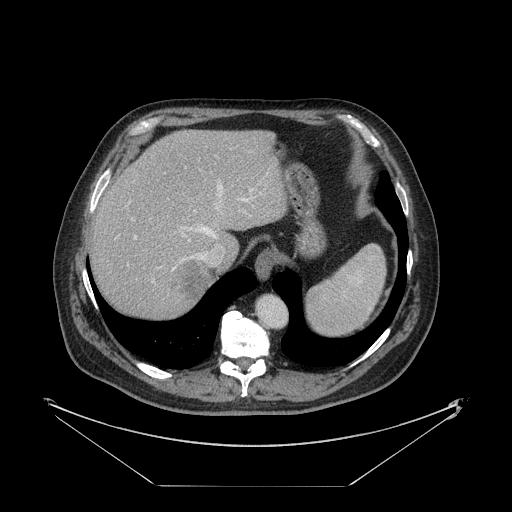
512x512 px; Liver; CT scan slice
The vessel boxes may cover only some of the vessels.
liver tumor: (171, 262, 210, 299) | hepatic vessel: (152, 278, 153, 281), (249, 188, 253, 190), (188, 239, 189, 240), (156, 267, 159, 268), (131, 217, 133, 220), (182, 234, 185, 236), (217, 181, 221, 193)